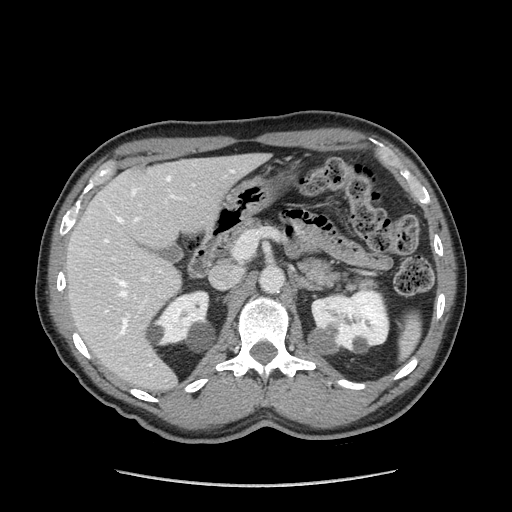
CT.
Annotated regions:
- pancreas: l=225, t=220, r=262, b=247; l=289, t=236, r=373, b=292